FLAIR magnetic resonance.
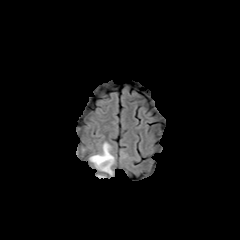
T1-weighted MRI.
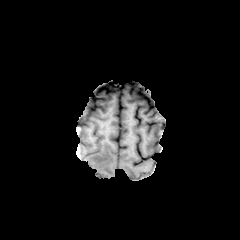
Post-contrast T1-weighted MR image.
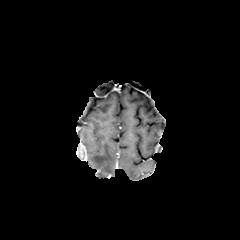
T2-weighted MRI.
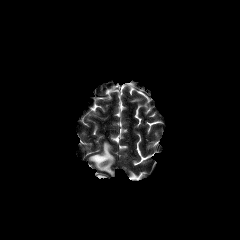
edema: (89, 142, 114, 178)